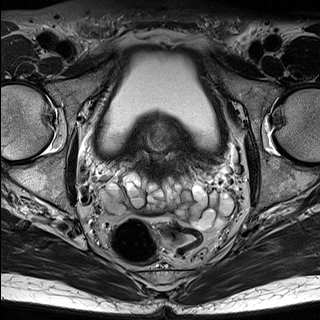
T2-weighted MR image.
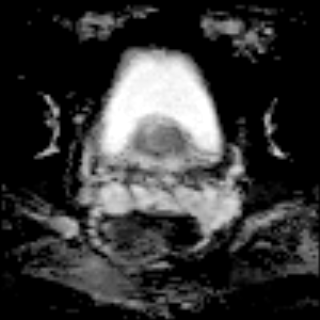
ADC MR.
Pelvis.
The prostate transition zone is located at box(141, 125, 176, 152).